CT slice, Slice 268 of 565
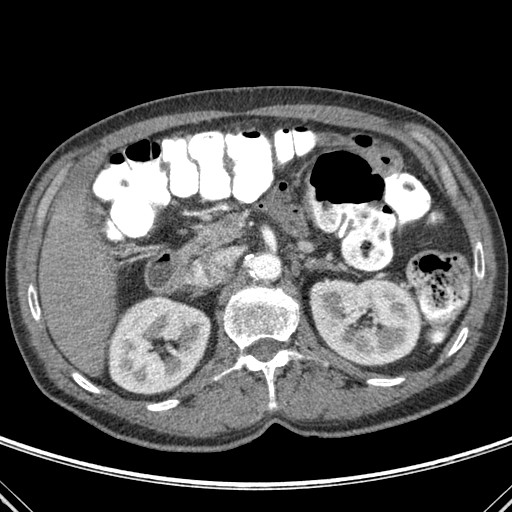

Kidney — bbox(311, 280, 419, 364); bbox(110, 297, 209, 393).
Bone — bbox(147, 400, 178, 410); bbox(448, 327, 467, 355); bbox(367, 378, 403, 386); bbox(214, 272, 303, 408); bbox(28, 284, 40, 320); bbox(475, 241, 484, 278); bbox(72, 372, 99, 392).
Liver — bbox(39, 179, 116, 374).